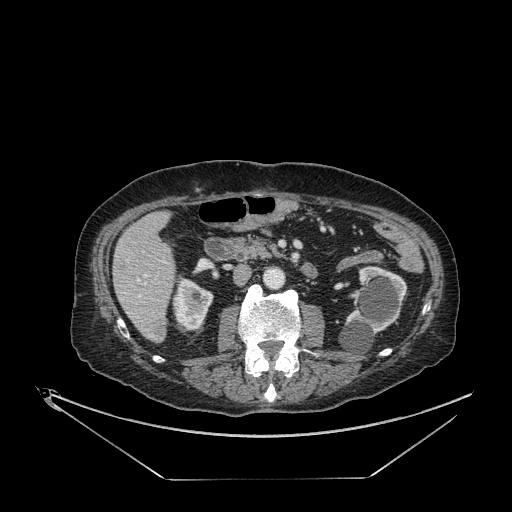 CT
kidney: rect(173, 279, 212, 329); rect(346, 308, 399, 333); rect(359, 266, 406, 303) | liver: rect(113, 212, 174, 342) | focal liver lesion: rect(117, 262, 125, 270); rect(153, 320, 163, 335)